Slice index 8; Magnetic resonance
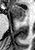 anterior_hippocampus:
  - <bbox>11, 6, 25, 21</bbox>